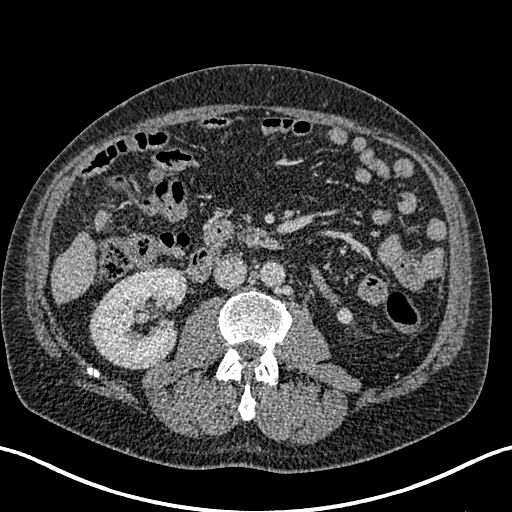 CT. 512x512 px. Liver.

liver: [53,231,95,304], [94,210,111,231] | kidney: [339,310,351,322], [90,268,185,368]